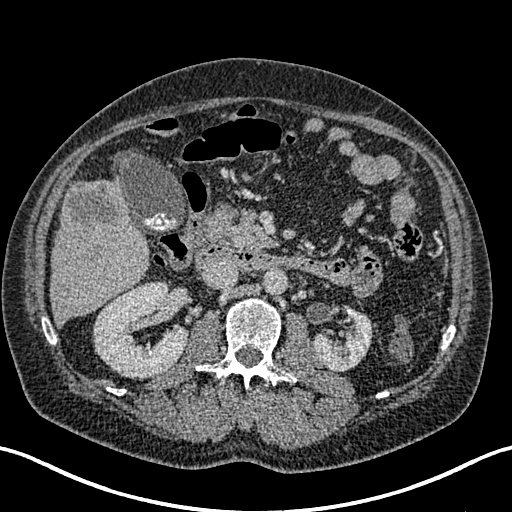
Liver, CT image, Image size 512x512
liver_lesion:
  - <bbox>64, 179, 127, 230</bbox>
kidney:
  - <bbox>94, 283, 186, 377</bbox>
  - <bbox>314, 309, 371, 370</bbox>
liver:
  - <bbox>50, 204, 149, 326</bbox>